Lower abdomen; CT scan slice

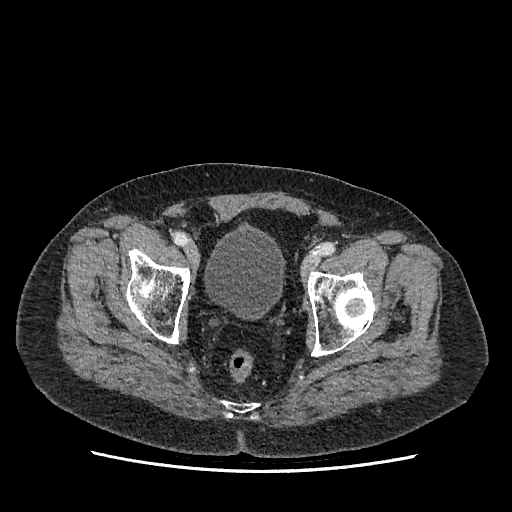
The urinary bladder is at rect(204, 230, 284, 316).